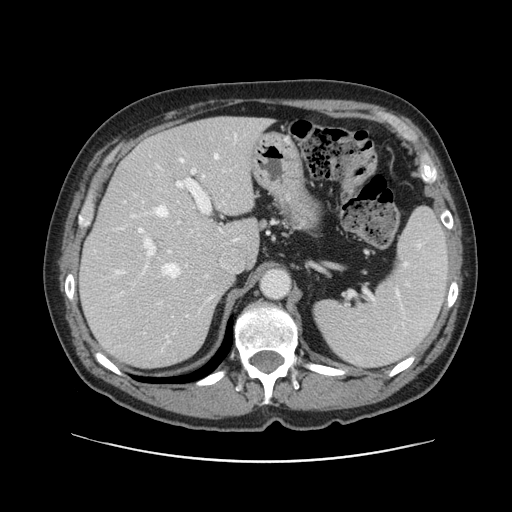 Computed tomography; Abdomen
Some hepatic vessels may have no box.
hepatic vessel: (132, 215, 135, 217), (155, 206, 167, 216), (215, 154, 217, 158), (191, 169, 194, 173), (138, 229, 142, 232), (119, 228, 122, 228), (180, 159, 183, 161), (163, 264, 178, 276), (115, 271, 124, 273), (144, 239, 155, 255), (235, 135, 235, 138), (177, 178, 210, 212), (168, 250, 170, 251)